Slice 46/155, Image width 240 mm
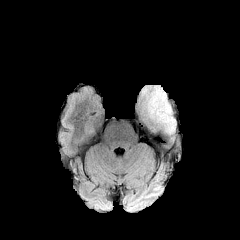
FLAIR MR image.
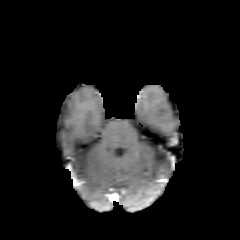
Same slice, T1-weighted MR.
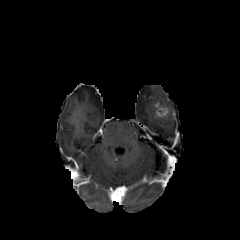
Post-contrast T1-weighted MR.
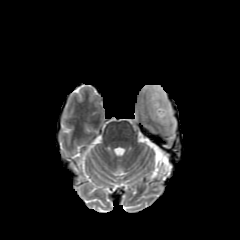
T2-weighted MRI of the same slice.
Enhancing tumor: bbox=[156, 107, 168, 116].
Edema: bbox=[148, 88, 175, 134].